Slice 75 of 75. CT image.
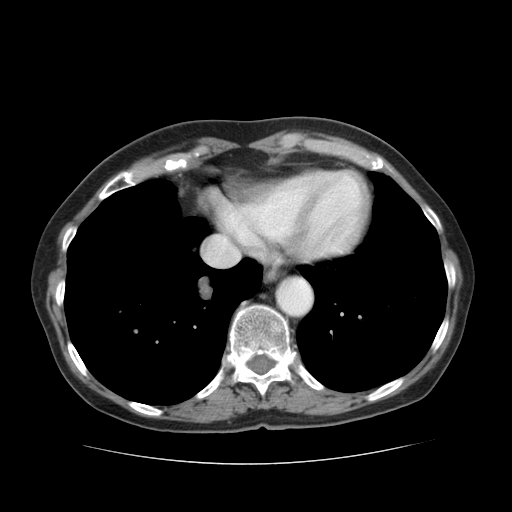
11 bone regions are bounded by box=[61, 225, 76, 247]; box=[422, 205, 442, 230]; box=[443, 259, 456, 284]; box=[197, 387, 207, 397]; box=[66, 345, 76, 355]; box=[432, 317, 452, 349]; box=[133, 401, 143, 410]; box=[372, 377, 402, 398]; box=[101, 174, 131, 197]; box=[228, 306, 325, 397]; box=[52, 281, 64, 301]. 2 lung regions are located at box=[296, 170, 447, 391]; box=[63, 179, 263, 404].